Abdomen. Field of view 424 mm wide, 5.00 mm slice spacing. Slice 51 of 96. CT slice. 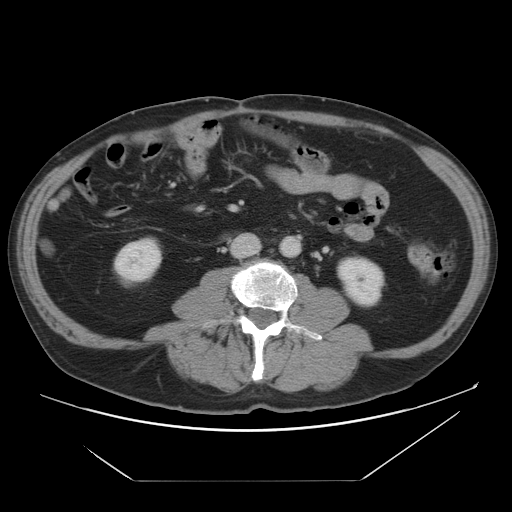
kidney: l=115, t=240, r=160, b=280; l=340, t=260, r=381, b=303